Computed tomography | 512x512 px
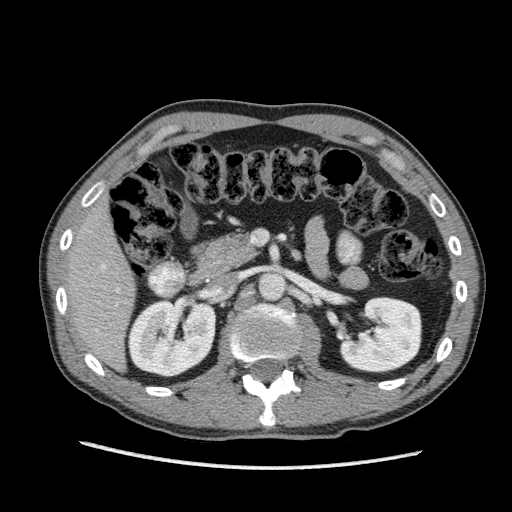 2 kidney regions are bounded by box=[129, 301, 214, 375]; box=[341, 298, 420, 370]. The liver is located at box=[63, 197, 136, 371].